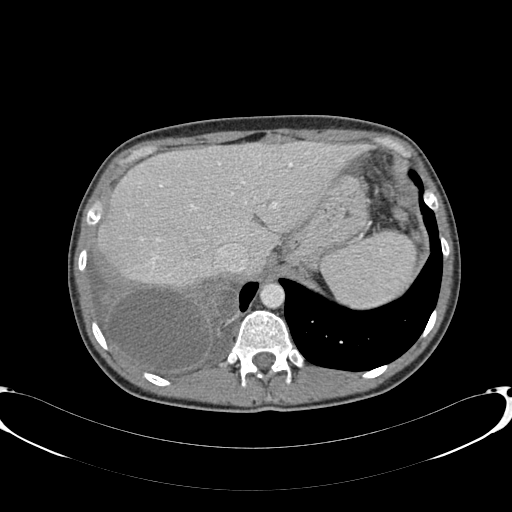 Abdomen. CT slice.
Liver at (98,141,375,286).